FLAIR MR image.
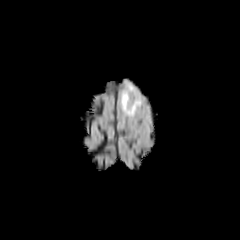
T1-weighted MR image.
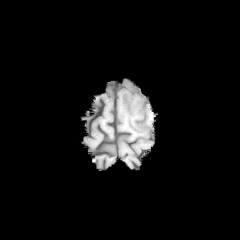
Post-contrast T1-weighted magnetic resonance.
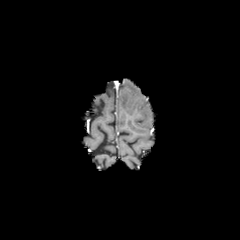
T2-weighted magnetic resonance.
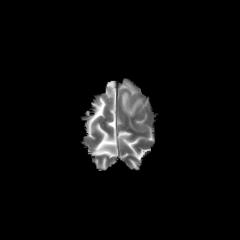
Image size 240x240
Edema = 121, 91, 136, 114.